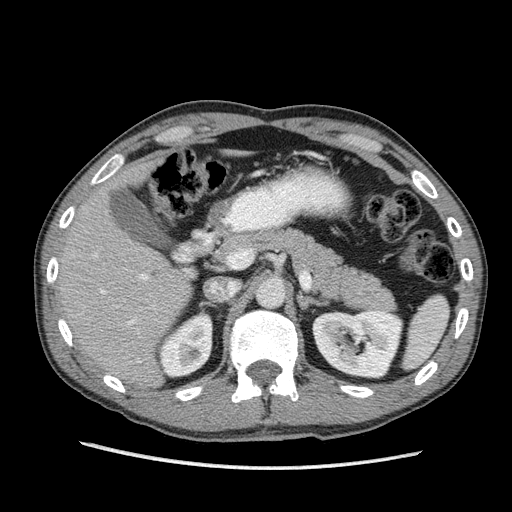 Image size 512x512; CT image

2 kidney regions are bounded by <box>313,311,400,376</box>, <box>161,316,211,375</box>. 2 liver regions are bounded by <box>54,160,192,389</box>, <box>223,150,235,155</box>.